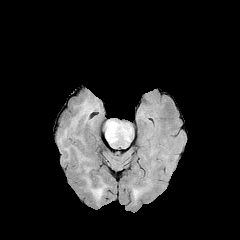
FLAIR MR.
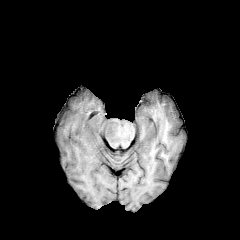
Same slice, T1-weighted MRI.
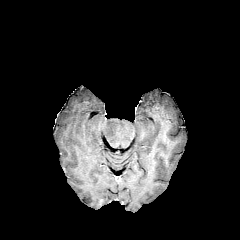
Post-contrast T1-weighted MR image of the same slice.
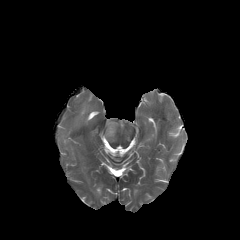
T2-weighted MR.
Image size 240x240
edema:
  - bbox(71, 100, 91, 129)
  - bbox(58, 129, 68, 147)
  - bbox(86, 177, 106, 198)
  - bbox(73, 146, 88, 164)